Computed tomography; 512x512; Liver

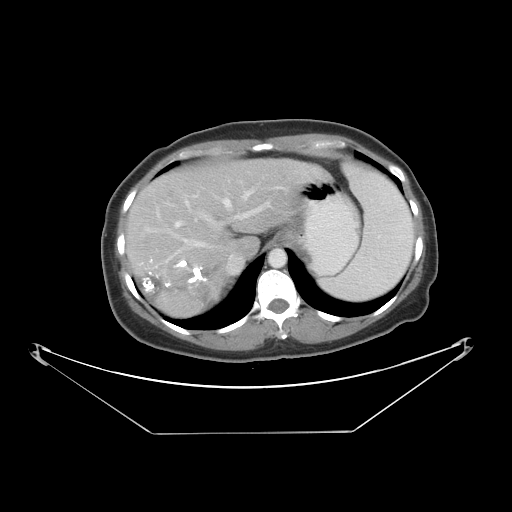
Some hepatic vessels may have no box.
Findings:
• hepatic vessel: box(256, 206, 263, 210); box(156, 227, 211, 253); box(239, 213, 249, 217); box(141, 229, 145, 235); box(189, 207, 223, 229); box(224, 200, 230, 207); box(176, 223, 178, 225); box(156, 206, 161, 220); box(186, 201, 187, 205); box(264, 202, 270, 205); box(242, 188, 253, 198)
• liver tumor: box(137, 254, 224, 312)